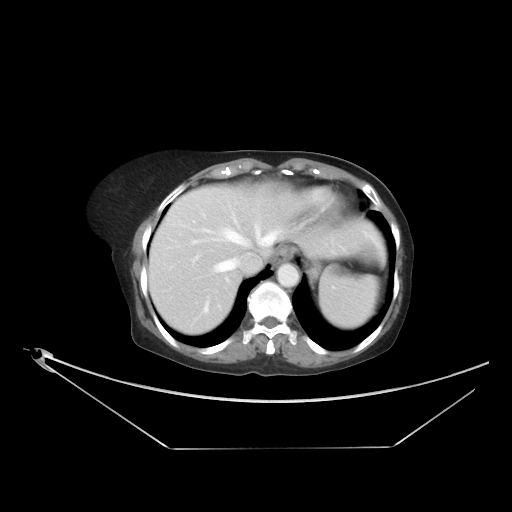
CT slice.

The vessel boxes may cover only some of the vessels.
4 hepatic vessel regions are bounded by x1=254, y1=217, x2=260, y2=235; x1=224, y1=230, x2=245, y2=243; x1=264, y1=229, x2=281, y2=242; x1=216, y1=260, x2=235, y2=270.